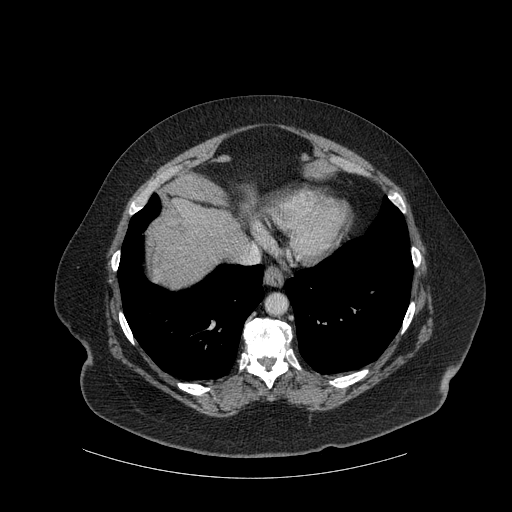

CT slice

Liver = [x1=147, y1=198, x2=244, y2=287].
Bone = [x1=240, y1=318, x2=300, y2=387], [x1=178, y1=383, x2=209, y2=394], [x1=330, y1=370, x2=367, y2=387], [x1=389, y1=193, x2=405, y2=212], [x1=131, y1=203, x2=141, y2=212], [x1=119, y1=313, x2=133, y2=343], [x1=111, y1=251, x2=119, y2=270], [x1=402, y1=303, x2=414, y2=332], [x1=412, y1=247, x2=420, y2=266].
Lung = [x1=118, y1=193, x2=263, y2=379], [x1=285, y1=196, x2=413, y2=373].